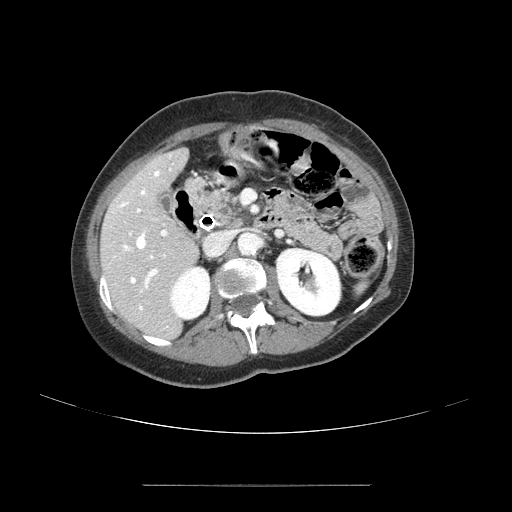

Abdomen; CT slice
The pancreas lies within 188:179:243:229.